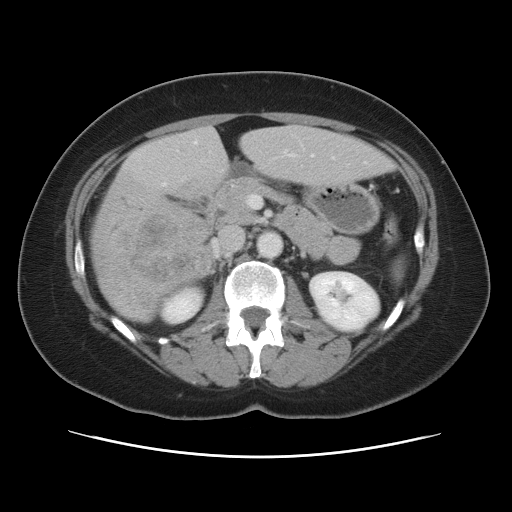

CT | 512x512

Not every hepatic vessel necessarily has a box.
{
  "liver_tumor": [
    "<bbox>127, 211, 197, 285</bbox>"
  ],
  "hepatic_vessel": [
    "<bbox>311, 155, 313, 156</bbox>",
    "<bbox>282, 150, 293, 155</bbox>"
  ]
}